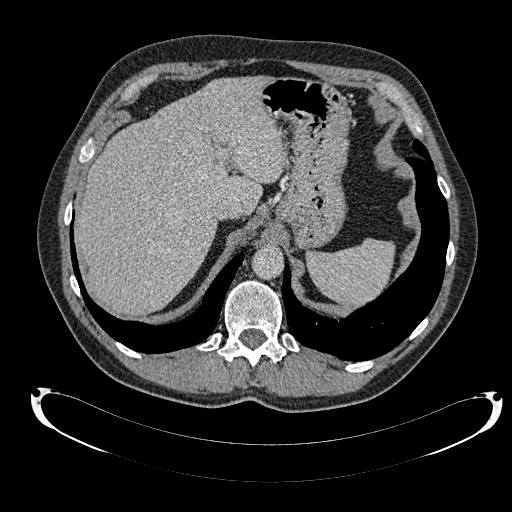 CT image

Liver at (76,76,285,314).